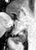

MR image; Medial temporal lobe
The posterior hippocampus is bounded by (14,31,26,43). The anterior hippocampus appears at (9,14,13,17).